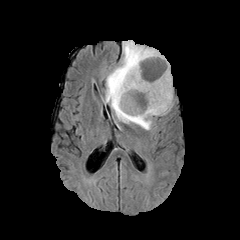
FLAIR MR image.
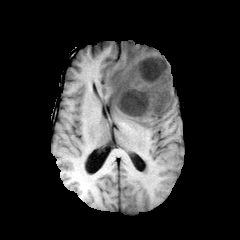
T1-weighted magnetic resonance of the same slice.
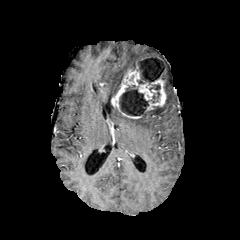
Post-contrast T1-weighted MR image of the same slice.
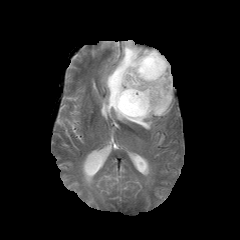
T2-weighted magnetic resonance.
Image size 240x240. Head.
* non-enhancing tumor core: <bbox>150, 84, 160, 102</bbox>, <bbox>119, 85, 148, 116</bbox>, <bbox>138, 57, 165, 84</bbox>
* enhancing tumor: <bbox>111, 66, 166, 118</bbox>
* edema: <bbox>104, 40, 173, 130</bbox>